CT scan slice; 512x512 px; Slice index 70

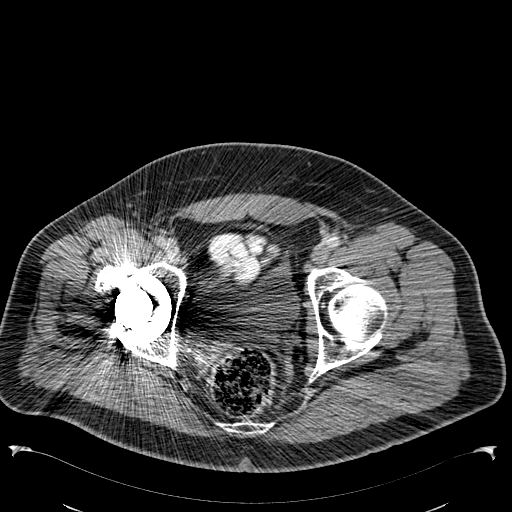
{"urinary_bladder": ["l=211, t=240, r=301, b=328", "l=232, t=225, r=248, b=229", "l=253, t=219, r=259, b=231"]}